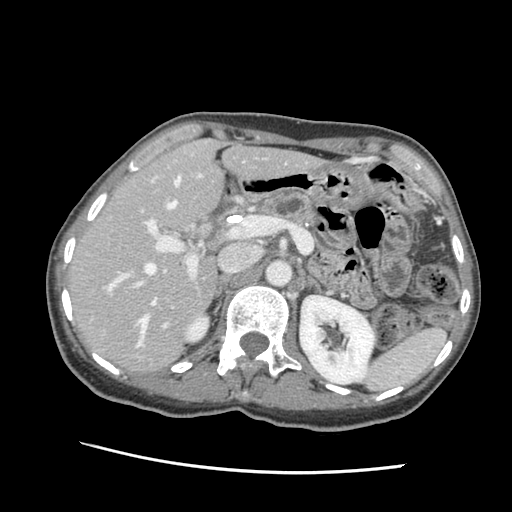 CT scan slice
Pancreas: bounding box 257:192:318:227.